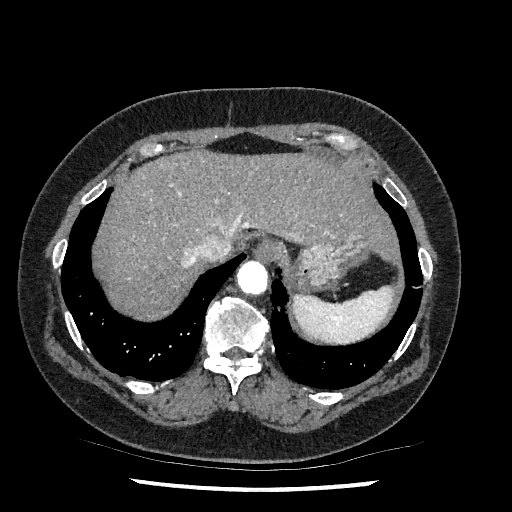 Liver; Computed tomography
Liver — [98, 151, 395, 317].